MR
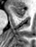
Annotated regions:
* anterior hippocampus: 9,5,25,16
* posterior hippocampus: 18,17,22,17